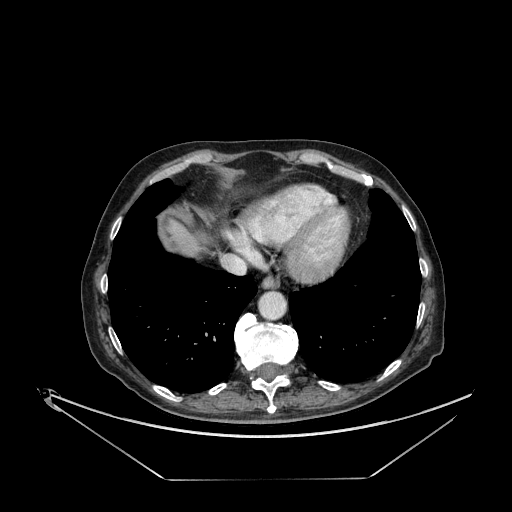

CT image.

The liver lies within 170, 220, 201, 254.